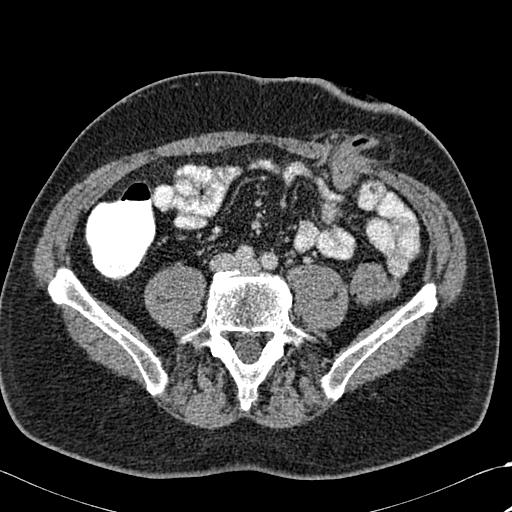 CT.
Bone = l=48, t=268, r=167, b=394; l=178, t=270, r=308, b=409; l=321, t=284, r=436, b=399.